Field of view 329x329 mm, CT image
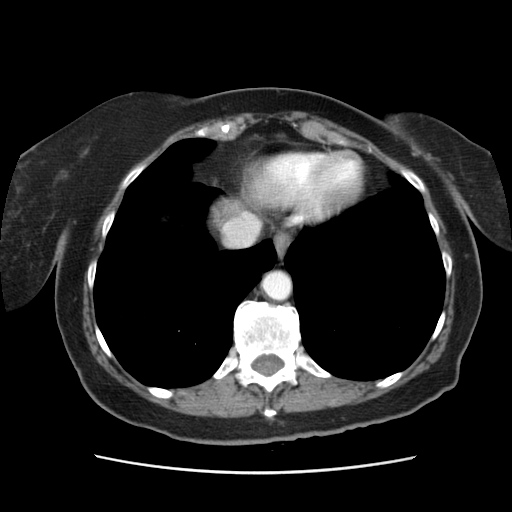 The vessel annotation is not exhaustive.
Hepatic vessel: [x1=225, y1=218, x2=259, y2=245].